Abdomen | CT slice

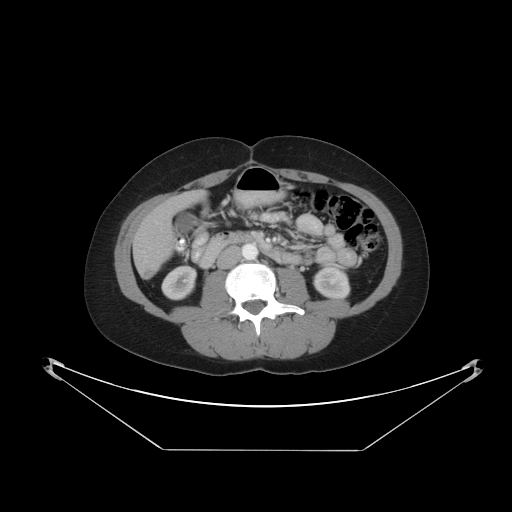
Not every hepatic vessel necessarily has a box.
The hepatic vessel appears at <box>152,265,153,266</box>.